CT image. 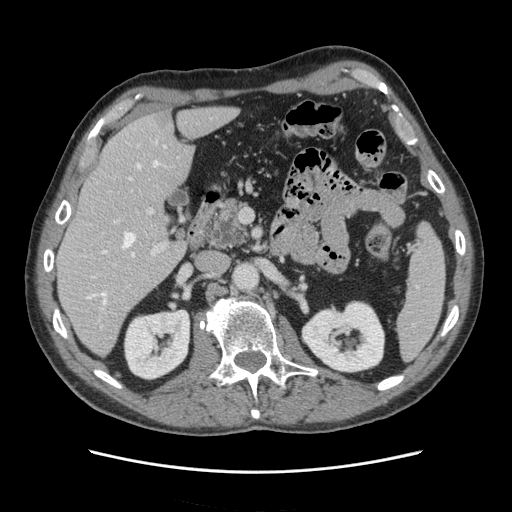 {"spleen": ["bbox(398, 224, 445, 358)"]}